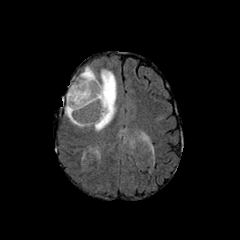
FLAIR MR.
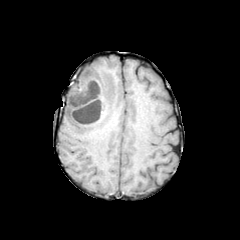
T1-weighted MR image.
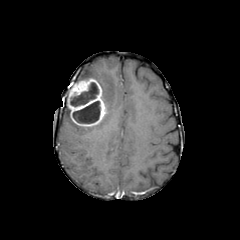
Same slice, post-contrast T1-weighted MRI.
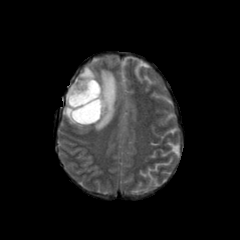
T2-weighted MR.
Brain
<segmentation>
  <edema>bbox(74, 67, 117, 131); bbox(65, 107, 90, 127)</edema>
  <non-enhancing_tumor_core>bbox(70, 82, 99, 106); bbox(72, 100, 100, 123)</non-enhancing_tumor_core>
  <enhancing_tumor>bbox(67, 79, 105, 125)</enhancing_tumor>
</segmentation>